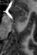

MR, Hippocampus, 37x55 px
Segmented structures:
- anterior hippocampus: x1=12, y1=6, x2=26, y2=21